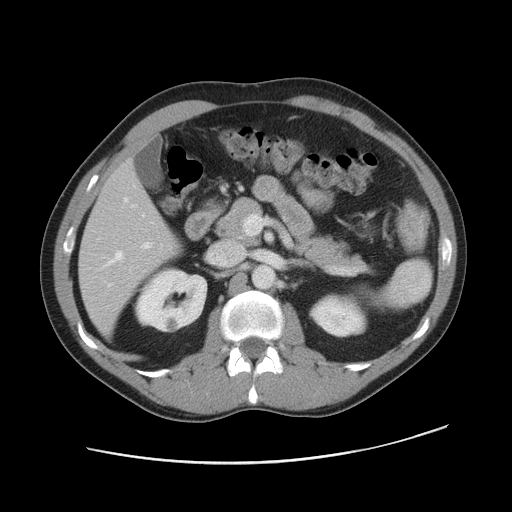
CT

colon_tumor:
  - [x1=397, y1=202, x2=430, y2=249]